Brain
FLAIR magnetic resonance.
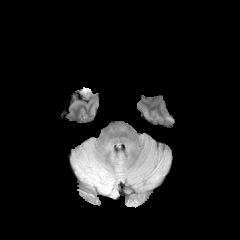
T1-weighted MR image.
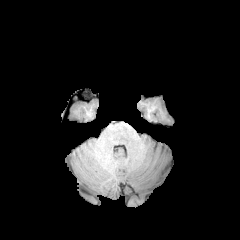
Post-contrast T1-weighted MR.
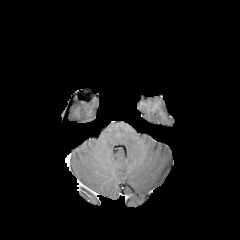
T2-weighted MR image.
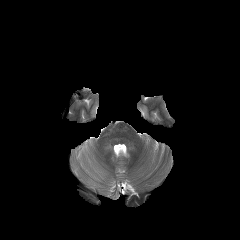
The edema lies within {"x1": 90, "y1": 149, "x2": 113, "y2": 193}.